Slice 93/871. Computed tomography. Pelvis. 512x512. 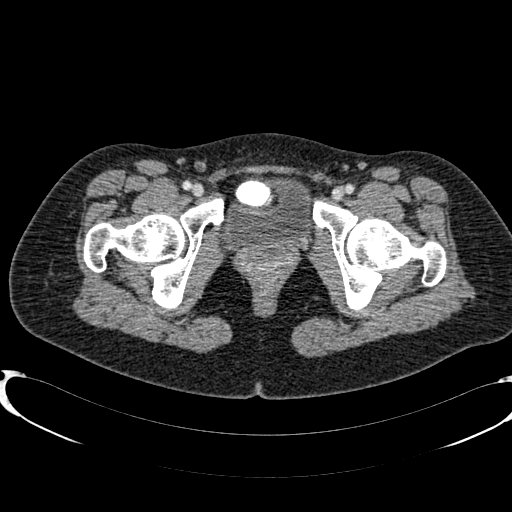
urinary bladder: <box>218,170,319,252</box>